Slice 96/155, Head
FLAIR magnetic resonance.
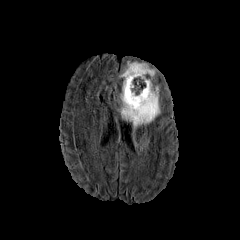
T1-weighted magnetic resonance.
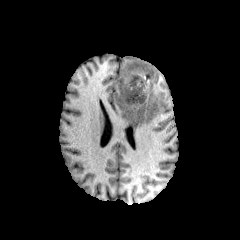
Post-contrast T1-weighted MRI.
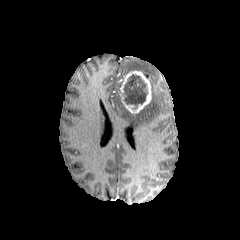
T2-weighted MR image.
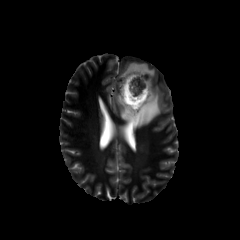
<segmentation>
  <enhancing_tumor>119,70,157,113</enhancing_tumor>
  <edema>118,90,160,130; 118,62,154,77</edema>
  <non-enhancing_tumor_core>123,74,147,108</non-enhancing_tumor_core>
</segmentation>